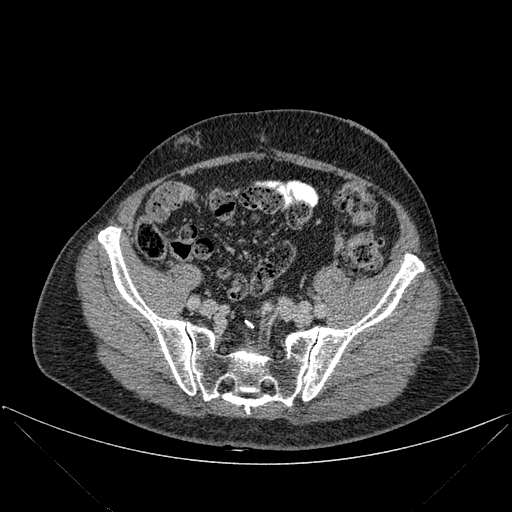

512x512 px. Computed tomography.

{"bone": ["l=98, t=226, r=424, b=413"]}